512x512; Field of view 383x383 mm; Abdomen; Slice 37 of 47; CT scan slice 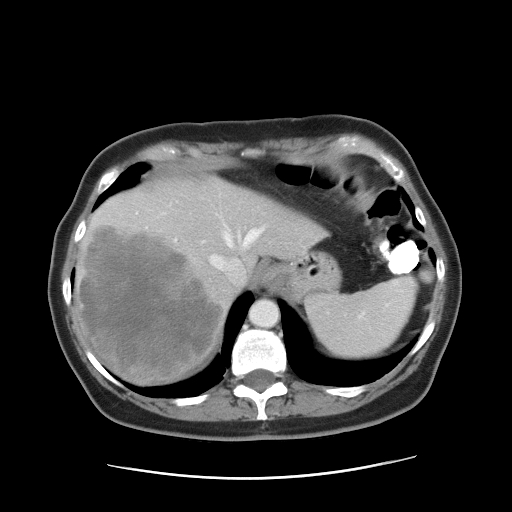 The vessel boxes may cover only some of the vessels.
• hepatic vessel: [174, 239, 176, 241], [209, 254, 244, 284], [222, 228, 263, 250]
• liver tumor: [78, 221, 224, 383]